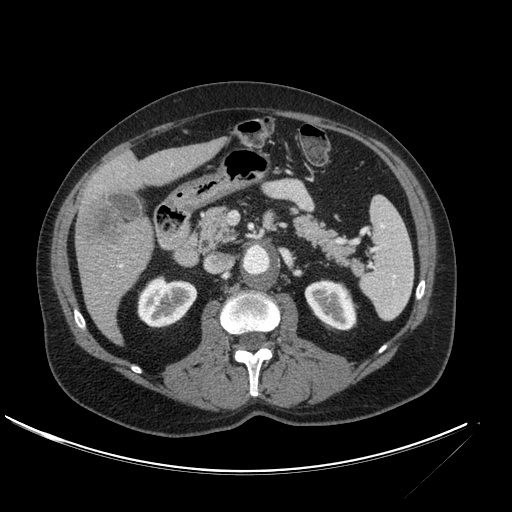

Abdomen. Image size 512x512. Computed tomography.

Segmented structures:
• liver: [x1=76, y1=217, x2=154, y2=344], [x1=80, y1=136, x2=227, y2=209]
• hepatic lesion: [x1=76, y1=188, x2=126, y2=250]
• kidney: [x1=138, y1=279, x2=196, y2=326], [x1=305, y1=281, x2=355, y2=329]